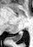

MR
Posterior hippocampus at bbox(12, 31, 22, 41).